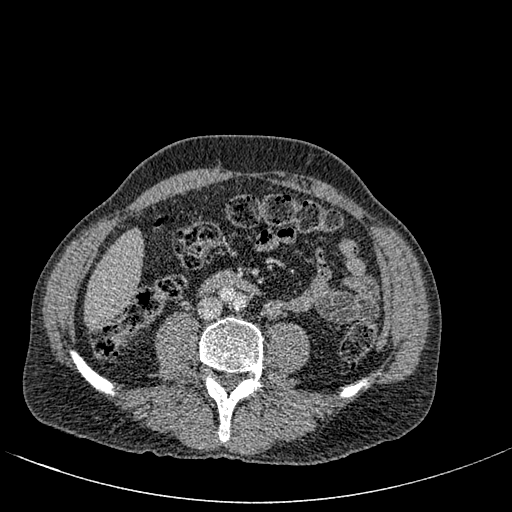 512x512; CT slice
liver: (85, 231, 141, 324)